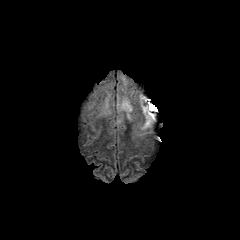
FLAIR MR.
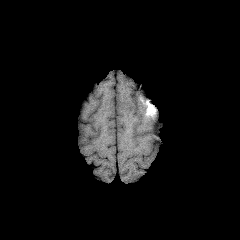
T1-weighted MR of the same slice.
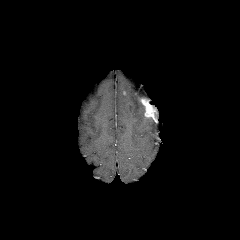
Same slice, post-contrast T1-weighted MRI.
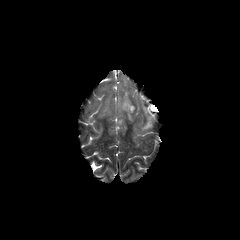
T2-weighted MRI.
3 edema regions appear at l=113, t=88, r=134, b=123; l=100, t=96, r=111, b=116; l=138, t=94, r=152, b=133. The enhancing tumor appears at l=140, t=98, r=156, b=120.